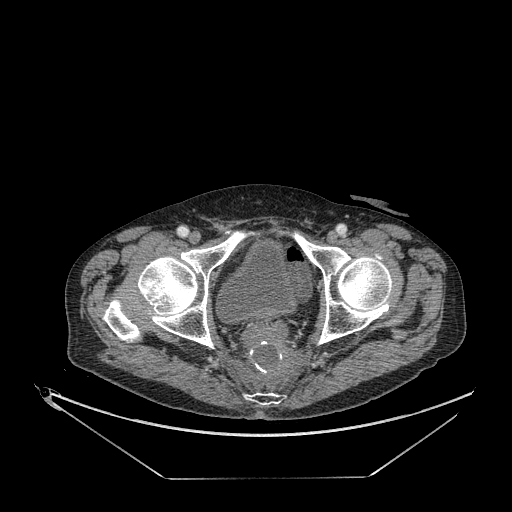

CT slice, 512x512
Annotated regions:
* urinary bladder: x1=216, y1=239, x2=298, y2=322